Abdomen | CT scan slice
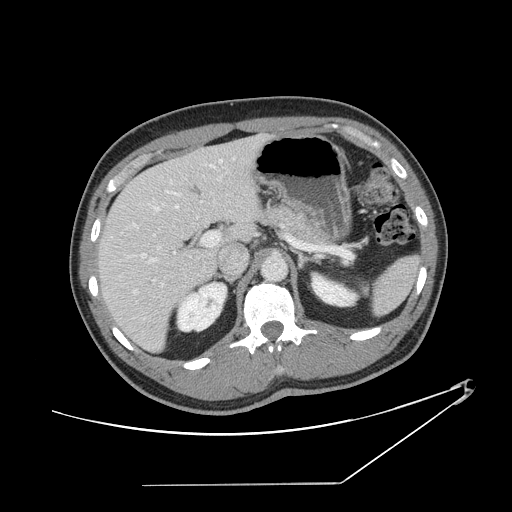

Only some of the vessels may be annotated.
Largest 15 of 16 hepatic vessel regions: bounding box 153,279,155,281; 153,206,159,210; 202,231,219,246; 133,290,136,293; 165,190,181,195; 170,181,171,183; 126,255,132,258; 226,170,228,173; 219,159,221,162; 133,223,138,229; 173,251,175,253; 210,165,214,167; 216,177,221,180; 139,253,156,261; 176,206,177,207.